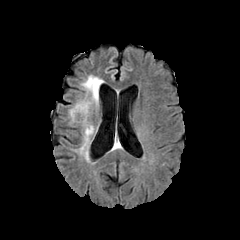
FLAIR MR image.
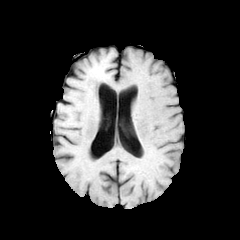
Same slice, T1-weighted MR image.
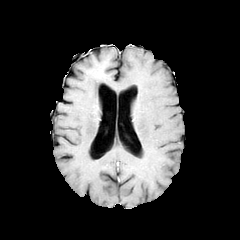
Post-contrast T1-weighted MRI of the same slice.
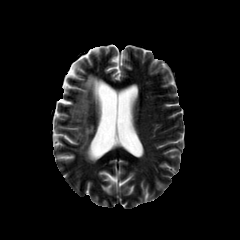
T2-weighted MR image.
- edema: (x1=69, y1=74, x2=104, y2=160)